FLAIR MRI.
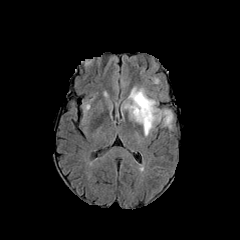
T1-weighted MRI.
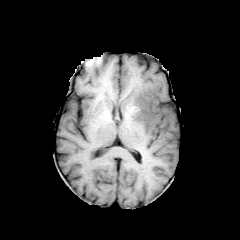
Post-contrast T1-weighted MR image.
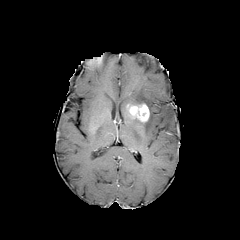
T2-weighted magnetic resonance.
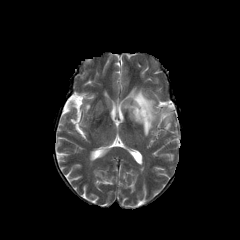
Brain
Edema at box(129, 88, 172, 135).
Enhancing tumor at box(129, 104, 149, 122).